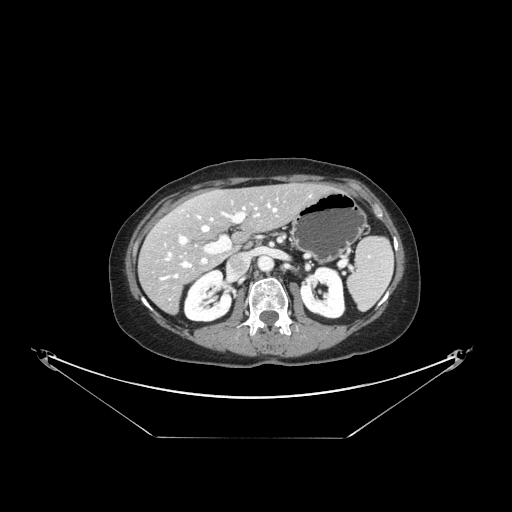 CT, Image size 512x512, Abdomen

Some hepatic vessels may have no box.
3 hepatic vessel regions are located at 202 259 206 262, 203 226 207 230, 180 237 186 243.